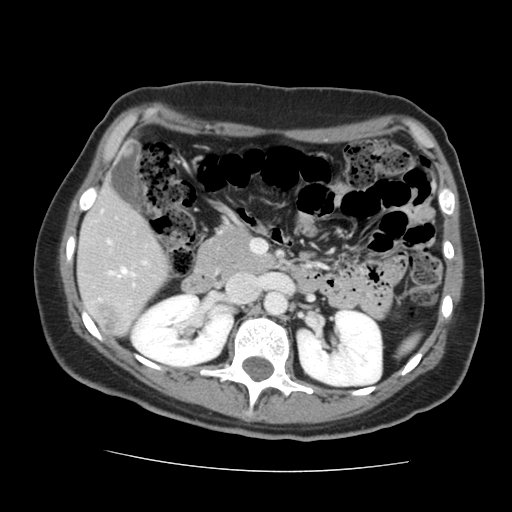
CT slice; Abdomen

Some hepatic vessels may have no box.
The liver tumor is bounded by 100 303 116 329. 4 hepatic vessel regions are located at 107 240 110 243, 143 262 145 264, 130 273 134 275, 108 268 126 277.